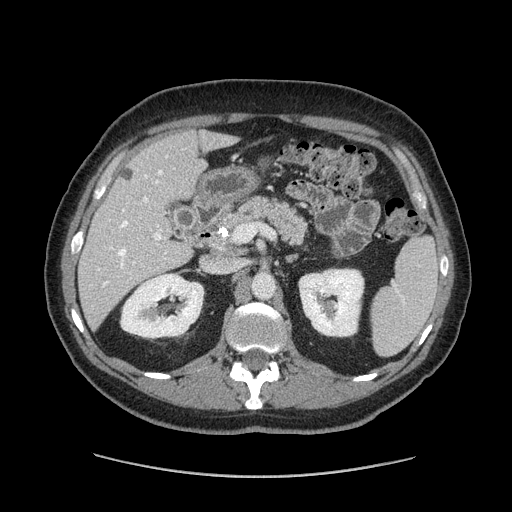
CT image
Pancreas = (x1=226, y1=197, x2=307, y2=245).